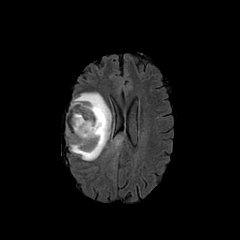
FLAIR MR image.
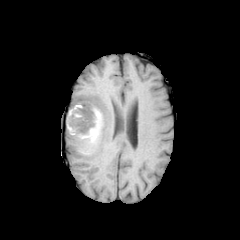
Same slice, T1-weighted MR.
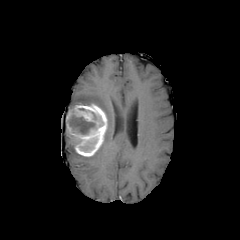
Post-contrast T1-weighted MRI.
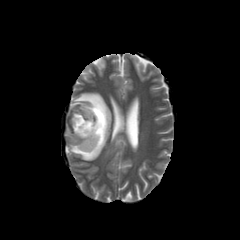
T2-weighted magnetic resonance of the same slice.
Brain.
{"enhancing_tumor": ["bbox(66, 104, 107, 156)"], "edema": ["bbox(69, 92, 111, 160)"], "non-enhancing_tumor_core": ["bbox(93, 113, 103, 126)", "bbox(70, 114, 95, 134)"]}